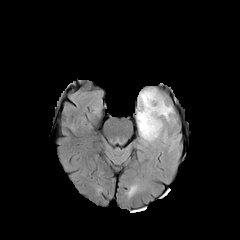
FLAIR MR image.
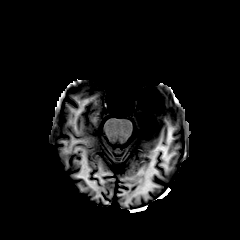
Same slice, T1-weighted MRI.
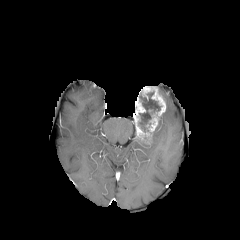
Post-contrast T1-weighted magnetic resonance.
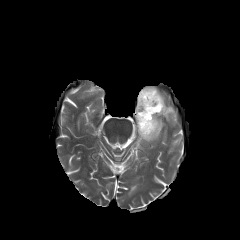
Same slice, T2-weighted magnetic resonance.
240x240, Head
edema:
  - [x1=162, y1=103, x2=174, y2=122]
  - [x1=146, y1=120, x2=163, y2=141]
enhancing_tumor:
  - [x1=135, y1=86, x2=166, y2=139]
non-enhancing_tumor_core:
  - [x1=138, y1=92, x2=160, y2=132]